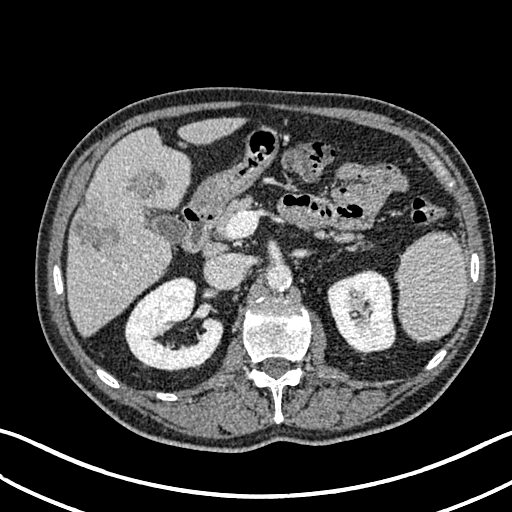 CT, Image size 512x512

Liver: (left=68, top=129, right=189, bottom=334), (left=179, top=118, right=244, bottom=144).
Liver lesion: (left=126, top=171, right=165, bottom=198), (left=76, top=202, right=123, bottom=251).
Kidney: (left=126, top=278, right=222, bottom=369), (left=328, top=271, right=394, bottom=351).